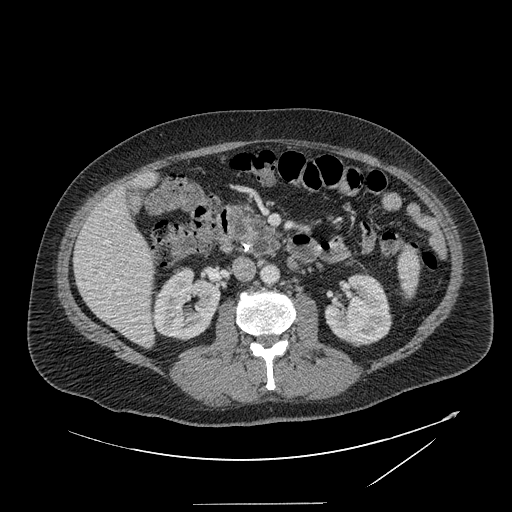 CT
The pancreatic tumor is at 246, 223, 258, 241. The pancreas lies within 234, 206, 280, 254.